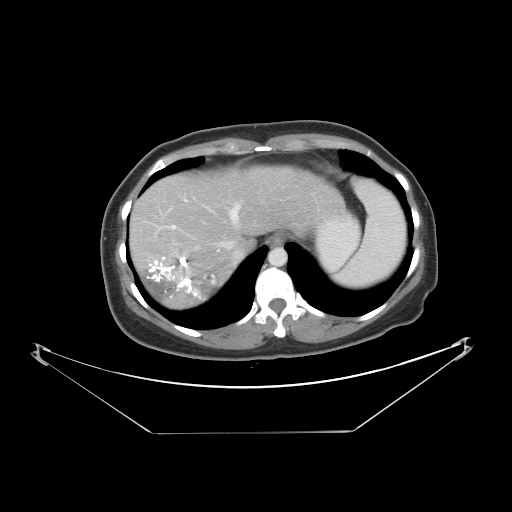
CT scan slice, Abdomen

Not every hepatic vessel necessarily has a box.
<segmentation>
  <hepatic_vessel>rect(142, 220, 183, 240); rect(171, 240, 180, 248); rect(214, 241, 235, 248); rect(146, 195, 155, 200); rect(140, 230, 141, 231); rect(158, 206, 172, 220); rect(185, 233, 195, 239); rect(201, 220, 204, 222); rect(228, 200, 242, 227); rect(203, 204, 215, 213); rect(194, 246, 199, 249)</hepatic_vessel>
  <liver_tumor>rect(139, 248, 218, 306)</liver_tumor>
</segmentation>